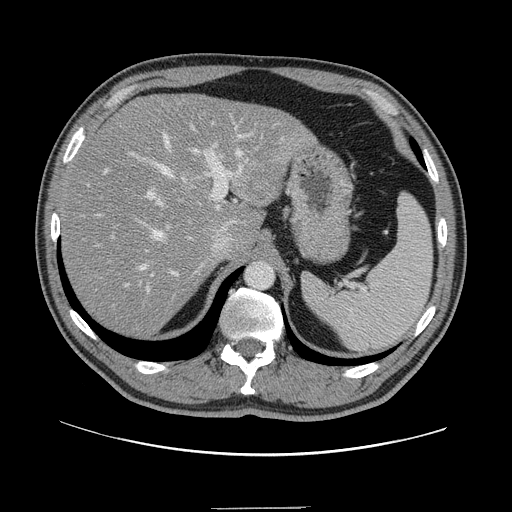

Abdomen; CT slice; Image size 512x512
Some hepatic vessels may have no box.
The liver tumor is bounded by 237, 167, 278, 204. The top 15 hepatic vessel regions (of 20) are located at 167, 226, 169, 229; 236, 150, 241, 155; 163, 131, 169, 146; 140, 265, 147, 270; 157, 164, 171, 175; 194, 145, 236, 200; 237, 135, 245, 138; 104, 170, 108, 173; 147, 189, 162, 205; 191, 125, 194, 128; 152, 231, 164, 240; 238, 165, 242, 173; 147, 287, 150, 291; 170, 271, 179, 276; 130, 153, 135, 155.